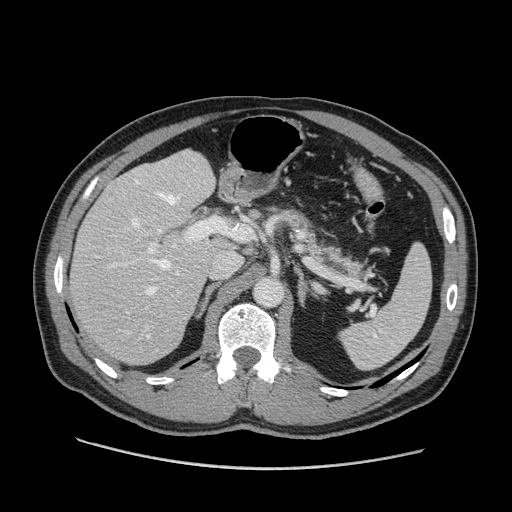

Abdomen | CT slice
pancreas: <bbox>263, 207, 367, 279</bbox>